Slice 22/333. Computed tomography.
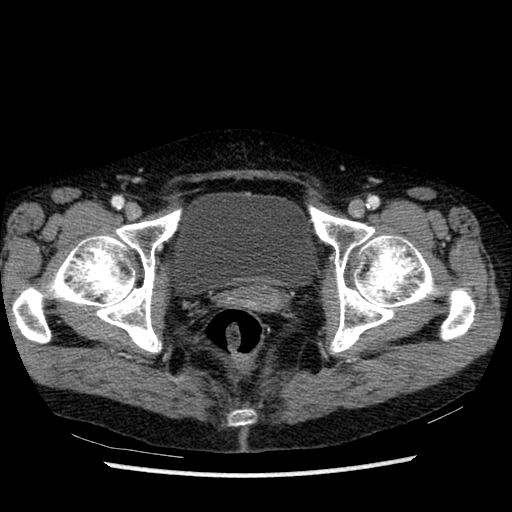
The urinary bladder is at 167 192 320 296.